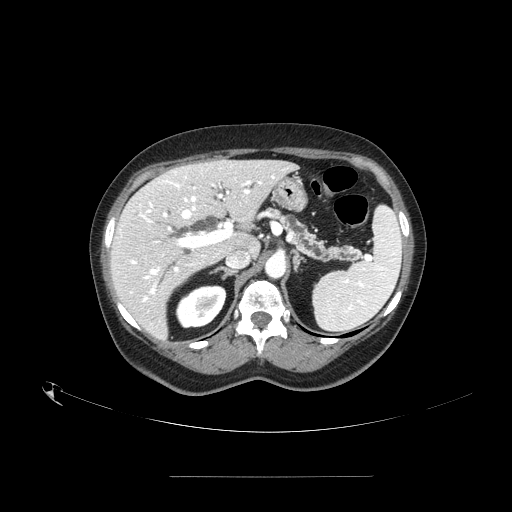
512x512; Computed tomography
pancreas:
  - 280,214,354,262